Brain | Slice 79/155 | Field of view 240x240 mm
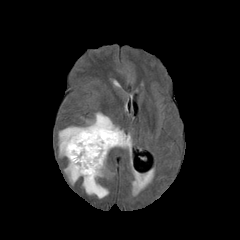
FLAIR magnetic resonance.
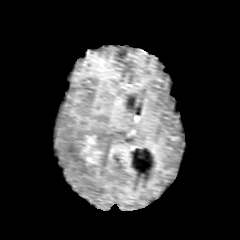
Same slice, T1-weighted magnetic resonance.
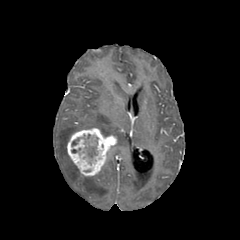
Same slice, post-contrast T1-weighted MR image.
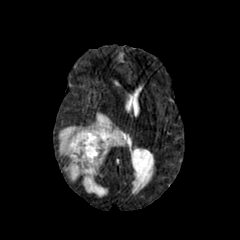
Same slice, T2-weighted MR.
The enhancing tumor is at [67,126,117,177]. 3 edema regions appear at [83,176,108,198], [64,159,79,183], [59,113,131,156]. The non-enhancing tumor core is located at [87,147,95,156].